Abdomen; Field of view 350x350 mm; 512x512; CT scan slice

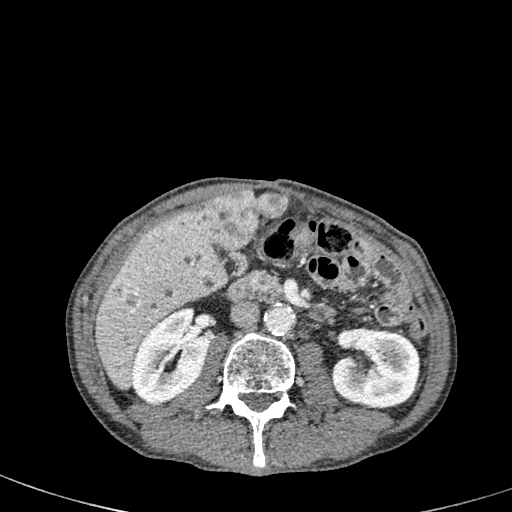 The liver appears at <box>95,206,225,388</box>. 2 focal liver lesion regions appear at <box>112,287,121,296</box>, <box>195,190,286,248</box>. 2 kidney regions appear at <box>131,309,211,403</box>, <box>333,329,418,407</box>.